CT. Field of view 367x367 mm. 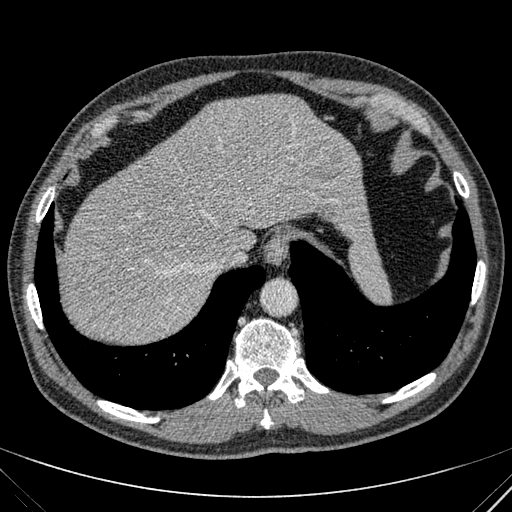 liver:
  - left=59, top=94, right=376, bottom=343